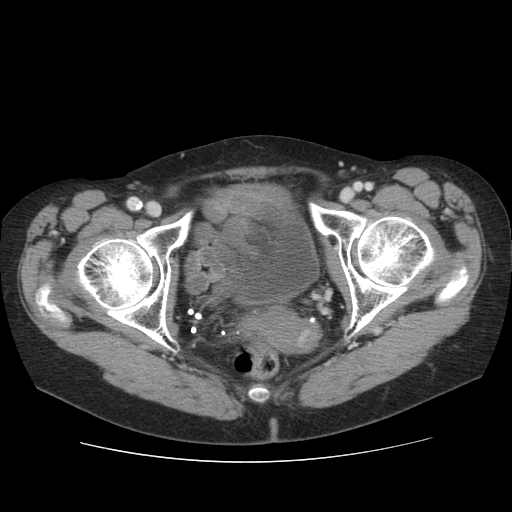

Computed tomography; Image size 512x512
Bone = (59, 211, 192, 348), (309, 202, 473, 333), (249, 388, 268, 401), (34, 277, 70, 327).